512x512. CT image.
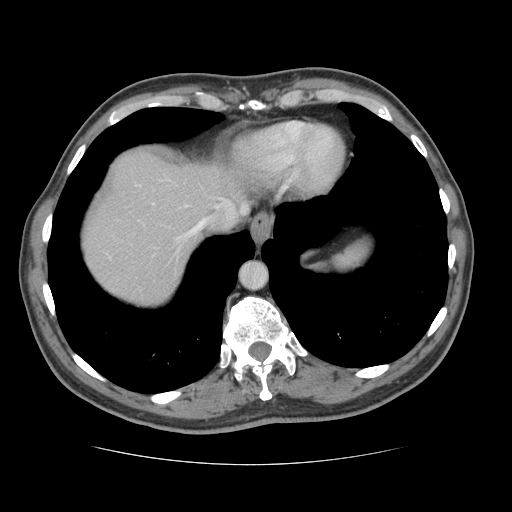 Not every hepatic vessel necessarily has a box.
Annotated regions:
* hepatic vessel: (175, 237, 181, 239), (184, 219, 205, 236), (241, 205, 244, 210), (224, 200, 230, 203)